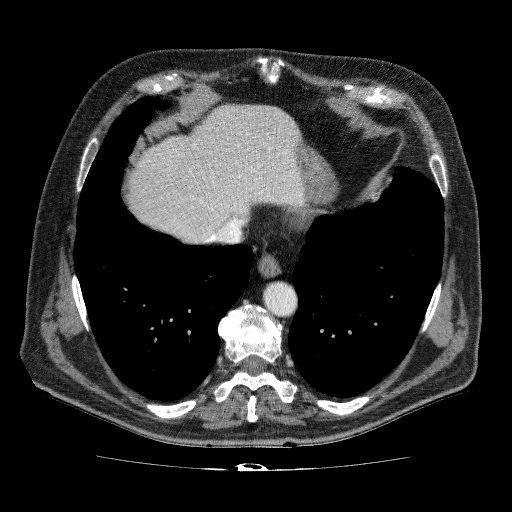
Computed tomography, 512x512 px, Liver

liver:
  - [123,104,305,244]